Slice 71/155; Brain
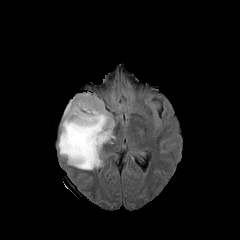
FLAIR MRI.
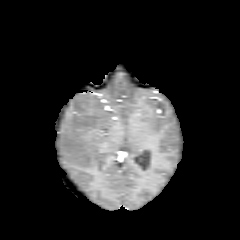
T1-weighted MRI.
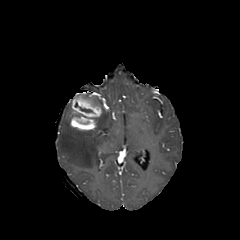
Same slice, post-contrast T1-weighted MR.
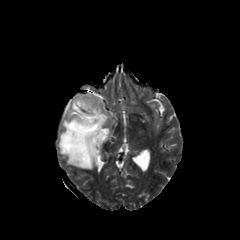
T2-weighted magnetic resonance.
The enhancing tumor is located at x1=69 y1=94 x2=102 y2=129. The edema lies within x1=58 y1=104 x2=114 y2=169.